FLAIR MR image.
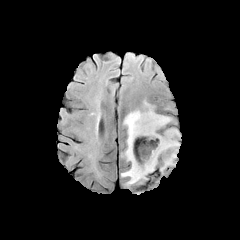
T1-weighted MR.
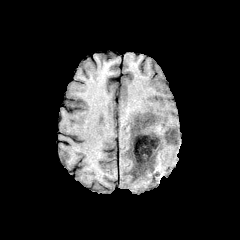
Post-contrast T1-weighted MR image.
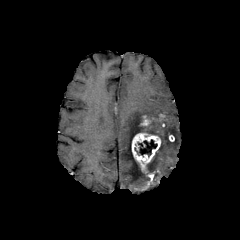
T2-weighted MRI.
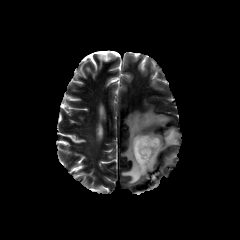
240x240
Edema — [121, 110, 180, 185], [161, 149, 177, 170].
Non-enhancing tumor core — [134, 139, 157, 156], [160, 132, 175, 143], [139, 124, 148, 133].
Enhancing tumor — [132, 133, 160, 170].